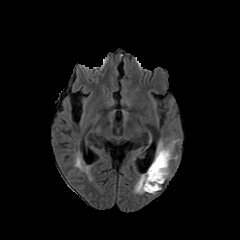
FLAIR magnetic resonance.
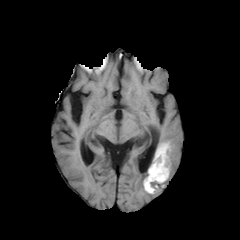
Same slice, T1-weighted MRI.
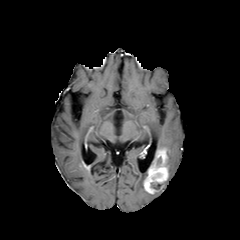
Post-contrast T1-weighted magnetic resonance.
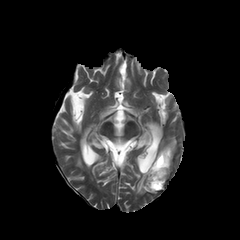
T2-weighted MR.
Image size 240x240; Head
The enhancing tumor appears at bbox(144, 149, 167, 193). 2 non-enhancing tumor core regions are located at bbox(151, 180, 165, 191); bbox(158, 148, 169, 169). 3 edema regions are located at bbox(134, 172, 147, 194); bbox(158, 139, 177, 177); bbox(75, 156, 89, 171).